FLAIR MRI.
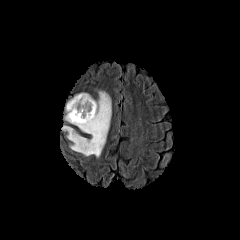
T1-weighted MR.
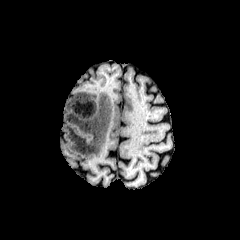
Post-contrast T1-weighted MR.
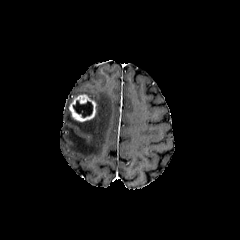
T2-weighted magnetic resonance.
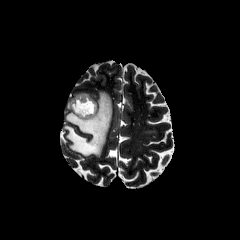
Image size 240x240
Annotated regions:
* enhancing tumor: x1=67 y1=94 x2=95 y2=121
* non-enhancing tumor core: x1=73 y1=100 x2=93 y2=118
* edema: x1=61 y1=88 x2=112 y2=156